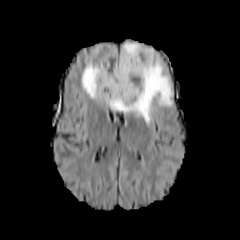
FLAIR magnetic resonance.
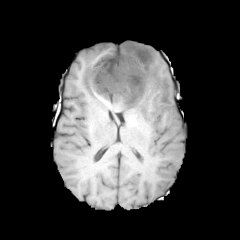
T1-weighted magnetic resonance.
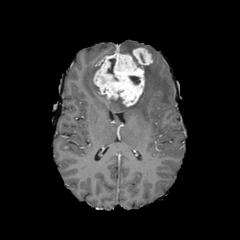
Post-contrast T1-weighted MR image of the same slice.
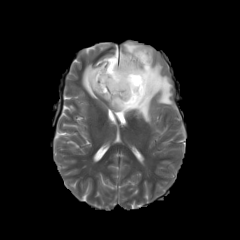
T2-weighted MR.
{"enhancing_tumor": ["[93,51,144,106]", "[133,47,152,64]"], "edema": ["[121,42,154,59]", "[81,61,173,122]"], "non-enhancing_tumor_core": ["[107,58,115,74]", "[129,76,140,84]", "[109,97,123,106]"]}